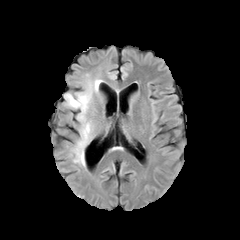
FLAIR MRI.
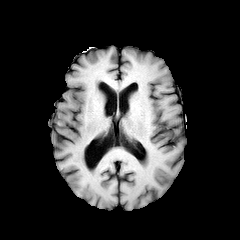
T1-weighted magnetic resonance.
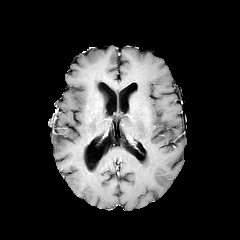
Same slice, post-contrast T1-weighted magnetic resonance.
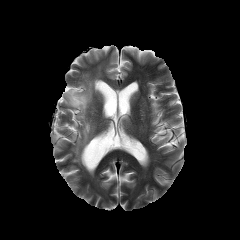
T2-weighted MR of the same slice.
Brain
edema: l=64, t=72, r=105, b=166